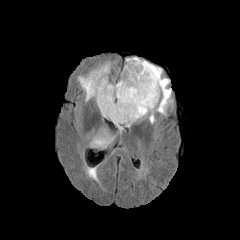
FLAIR MR.
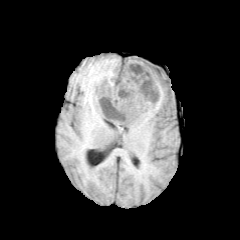
T1-weighted MR.
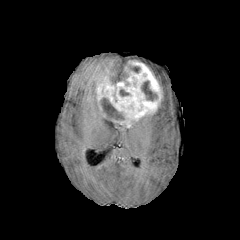
Post-contrast T1-weighted MR.
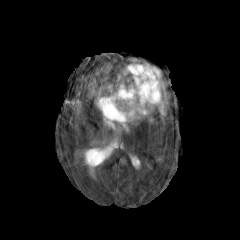
T2-weighted MR image.
Image size 240x240.
Findings:
* enhancing tumor: box=[95, 60, 163, 127]
* non-enhancing tumor core: box=[100, 98, 124, 120]; box=[129, 66, 141, 73]; box=[119, 89, 131, 96]; box=[141, 81, 157, 101]
* edema: box=[117, 57, 173, 124]; box=[91, 125, 114, 148]; box=[78, 61, 111, 107]; box=[115, 124, 125, 134]